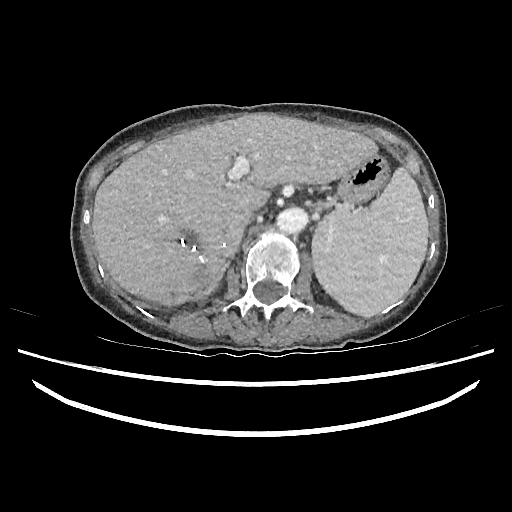
Liver. CT. 512x512 px.

The focal liver lesion is located at box(187, 234, 196, 242). The liver lies within box(93, 114, 375, 303).